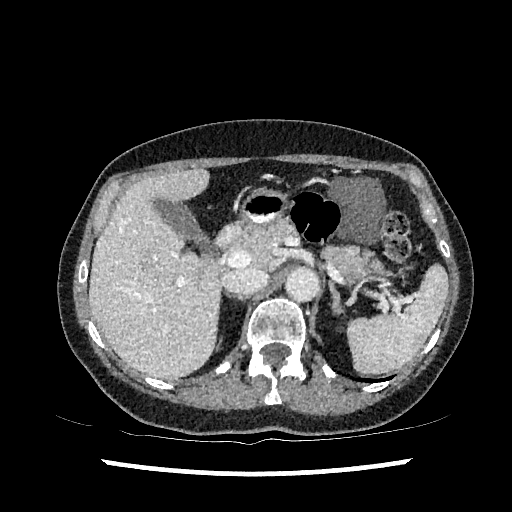
512x512; CT
{
  "focal_liver_lesion": [
    "[142, 253, 151, 268]"
  ],
  "liver": [
    "[90, 168, 220, 378]"
  ]
}